Head, Image size 240x240
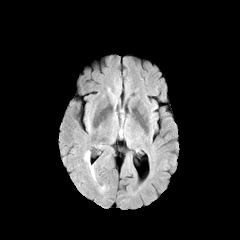
FLAIR MRI.
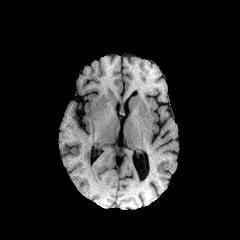
T1-weighted MRI.
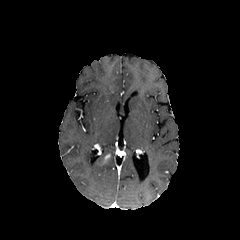
Post-contrast T1-weighted MRI of the same slice.
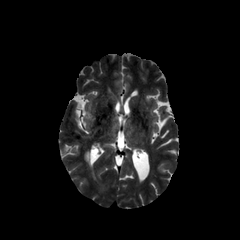
Same slice, T2-weighted magnetic resonance.
Edema: l=83, t=150, r=97, b=182.